FLAIR MR image.
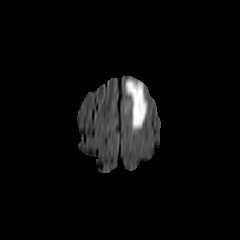
T1-weighted magnetic resonance.
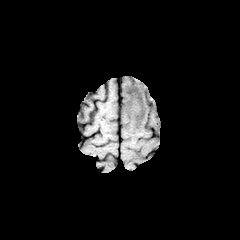
Post-contrast T1-weighted MR image.
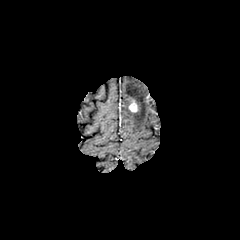
T2-weighted magnetic resonance.
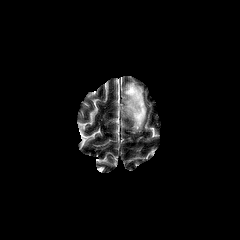
Head
Segmented structures:
* edema: box=[122, 79, 147, 132]
* enhancing tumor: box=[129, 100, 137, 112]